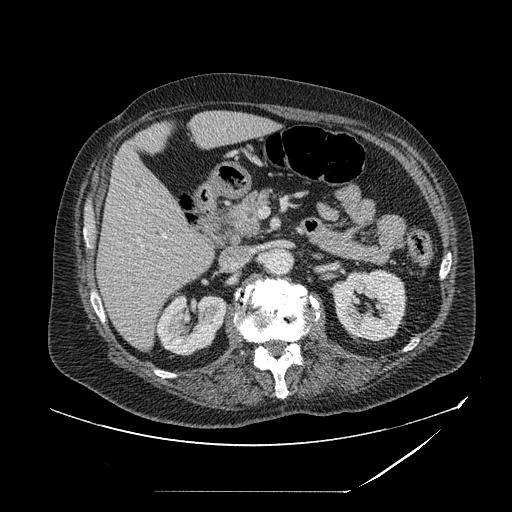 CT; Abdomen
pancreatic_tumor:
  - {"x1": 240, "y1": 218, "x2": 259, "y2": 234}
pancreas:
  - {"x1": 227, "y1": 189, "x2": 273, "y2": 233}